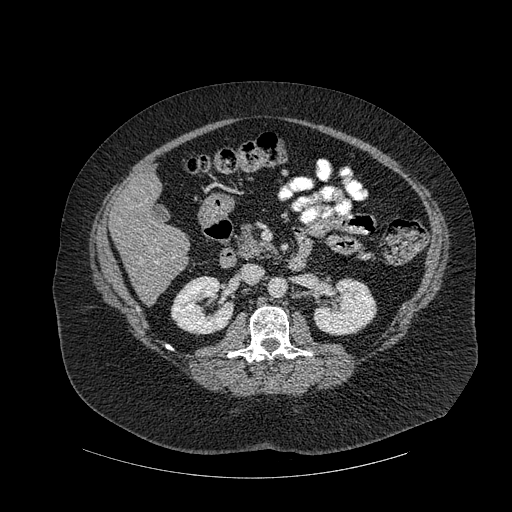
CT image
<segmentation>
  <bone>l=227, t=306, r=311, b=362</bone>
  <kidney>l=171, t=276, r=232, b=333; l=314, t=279, r=375, b=334</kidney>
  <liver>l=109, t=173, r=189, b=299</liver>
</segmentation>